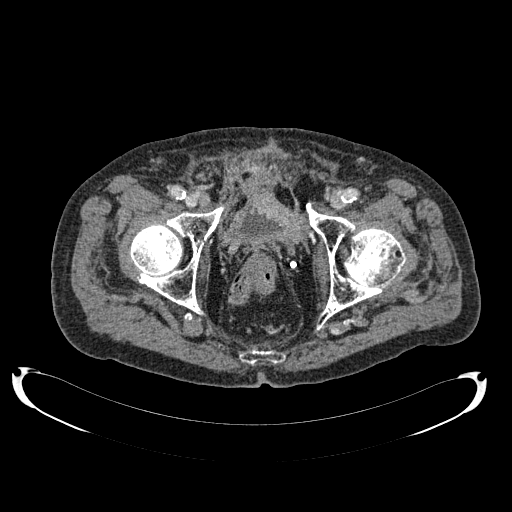

Image size 512x512; CT image; Lower abdomen

The urinary bladder is located at <bbox>240, 213, 281, 237</bbox>.